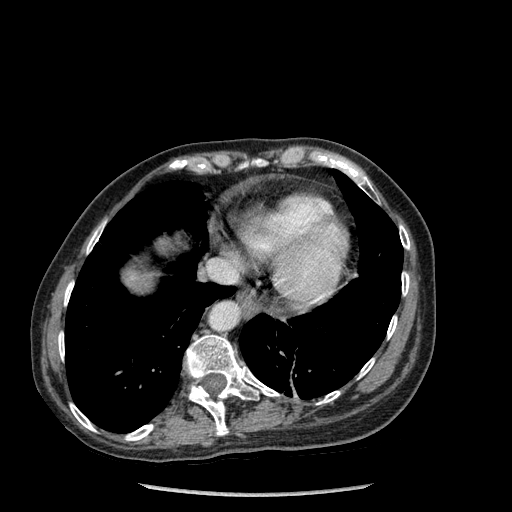
CT image | Abdomen

Bone: bounding box (401,272,409,295), (86,222,105,253), (399,225,410,249), (387,315,397,339), (184,335,279,435), (70,403,96,431), (58,331,64,360), (254,159,266,166), (329,158,374,195), (64,281,73,305), (125,424,153,440), (357,358,374,379), (316,391,340,404).
Liver: bounding box (123,268,154,289).
Lung: bounding box (239,170,403,398), (65,181,234,433).